CT slice, Slice index 109, Liver 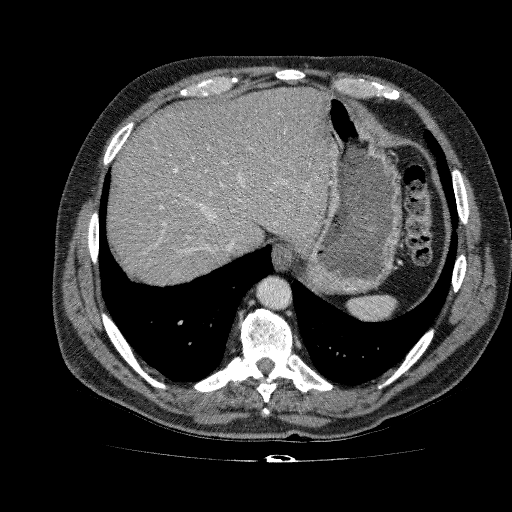

Annotated regions:
* liver: bbox(107, 87, 331, 286)